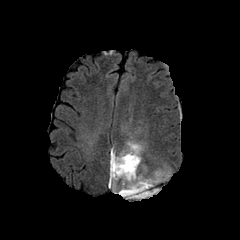
FLAIR MRI.
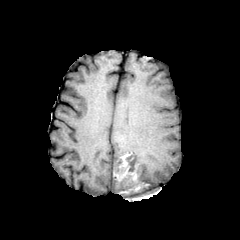
T1-weighted magnetic resonance of the same slice.
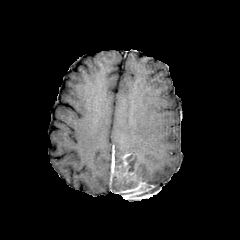
Post-contrast T1-weighted MRI of the same slice.
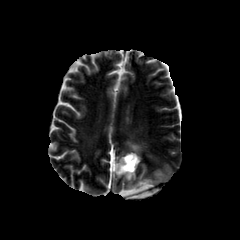
Same slice, T2-weighted magnetic resonance.
2 enhancing tumor regions are bounded by x1=118, y1=180, x2=147, y2=198; x1=110, y1=152, x2=117, y2=181. 2 non-enhancing tumor core regions are located at x1=114, y1=153, x2=136, y2=180; x1=136, y1=182, x2=152, y2=196. The edema lies within x1=108, y1=142, x2=155, y2=193.